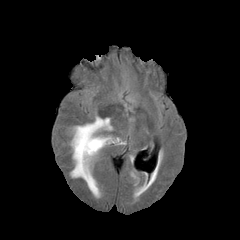
FLAIR MR image.
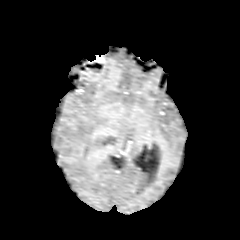
T1-weighted MR.
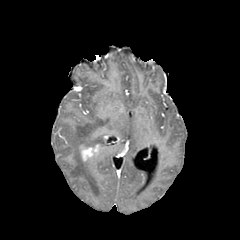
Post-contrast T1-weighted MR image of the same slice.
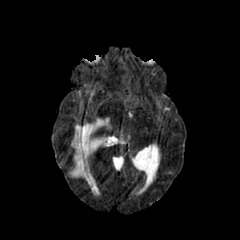
Same slice, T2-weighted magnetic resonance.
Brain
enhancing_tumor:
  - left=78, top=141, right=101, bottom=167
edema:
  - left=71, top=117, right=111, bottom=196